Brain
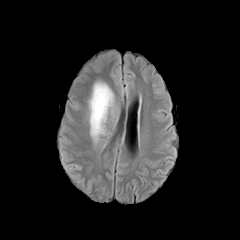
FLAIR MR.
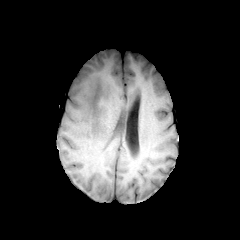
Same slice, T1-weighted magnetic resonance.
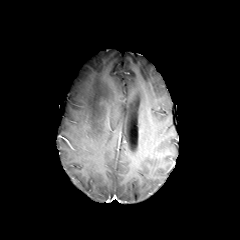
Post-contrast T1-weighted MR image.
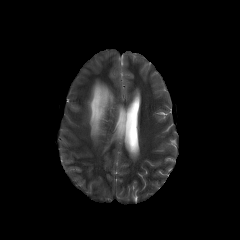
T2-weighted magnetic resonance.
edema: [88,82,113,138]